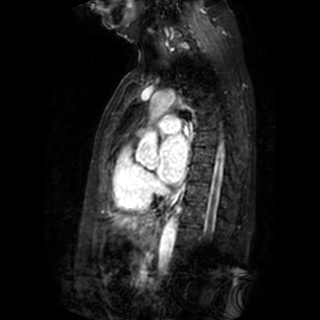

Image size 320x320. Heart. MRI. The left atrium is located at [158, 134, 187, 183].